CT image
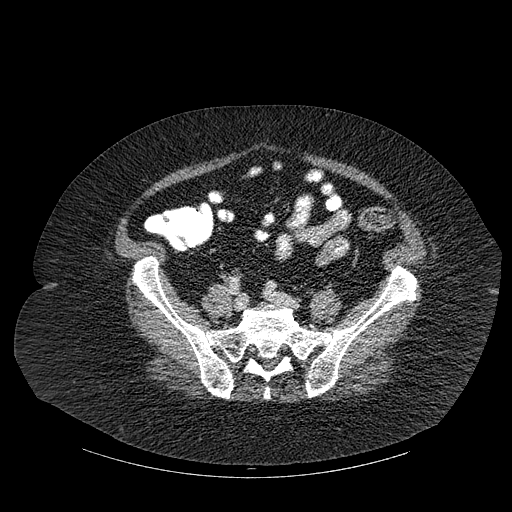 3 bone regions are located at [x1=133, y1=256, x2=416, y2=398], [x1=244, y1=357, x2=291, y2=381], [x1=264, y1=387, x2=269, y2=398].